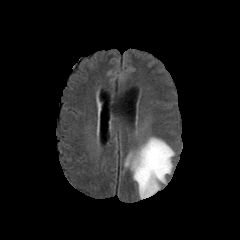
FLAIR magnetic resonance.
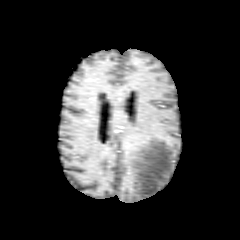
T1-weighted MRI of the same slice.
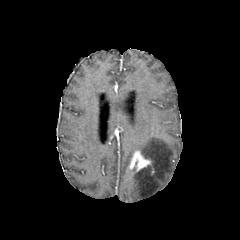
Post-contrast T1-weighted MR image of the same slice.
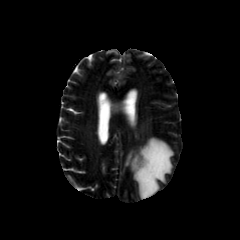
T2-weighted MRI.
Brain
edema:
  - (x1=124, y1=153, x2=131, y2=166)
  - (x1=132, y1=137, x2=174, y2=199)
enhancing_tumor:
  - (x1=129, y1=151, x2=151, y2=172)